Computed tomography, Chest, Image width 351 mm
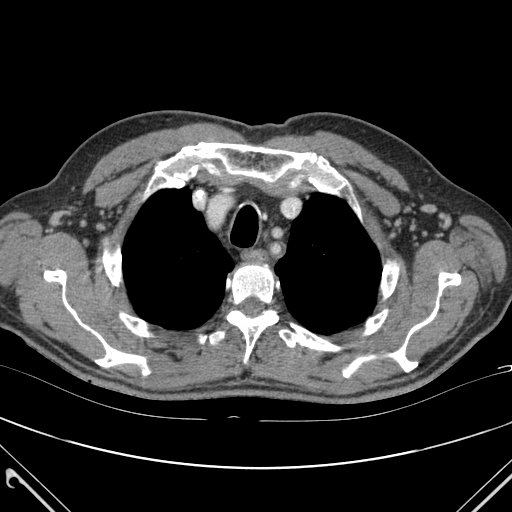
- bone: [227,265,273,303], [279,323,339,350], [44,270,149,374], [343,357,371,377], [120,313,148,336], [210,332,224,343], [364,310,387,334], [381,263,398,297], [227,310,278,362], [150,142,346,193], [103,249,121,285], [390,272,460,371]
- lung: [122,188,233,329], [275,193,381,334]